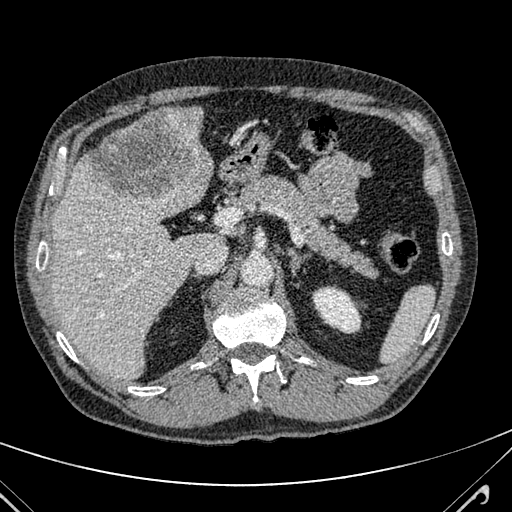 CT scan slice
liver: {"x1": 166, "y1": 108, "x2": 203, "y2": 141}, {"x1": 50, "y1": 162, "x2": 221, "y2": 378} | focal liver lesion: {"x1": 77, "y1": 109, "x2": 210, "y2": 204}